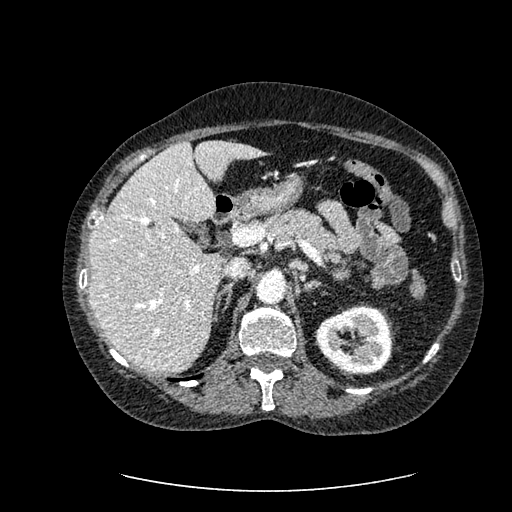 CT scan slice. Kidney at region(317, 307, 391, 373).
Liver at region(90, 141, 272, 373).
Liver lesion at region(147, 220, 155, 229).